FLAIR magnetic resonance.
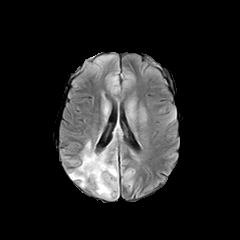
T1-weighted MRI.
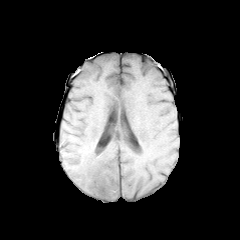
Post-contrast T1-weighted MR image.
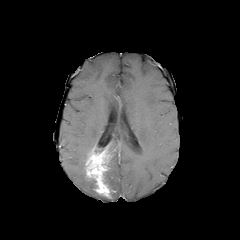
T2-weighted MR.
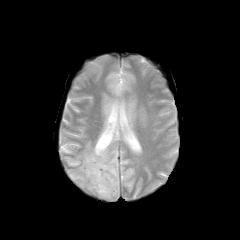
3 edema regions are located at [106,140,119,196], [69,141,96,193], [113,124,122,136]. The enhancing tumor appears at [85,150,111,197]. The non-enhancing tumor core lies within [104,154,111,190].